FLAIR MR.
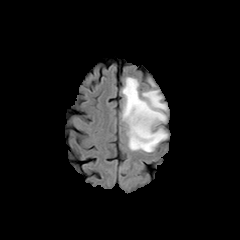
T1-weighted MR image.
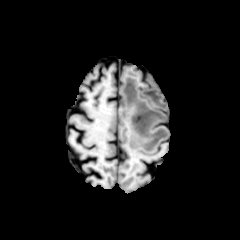
Post-contrast T1-weighted MR image.
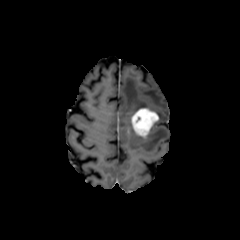
T2-weighted MRI.
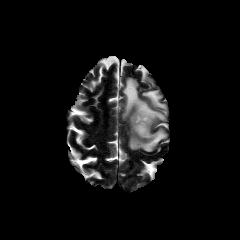
Enhancing tumor: (left=131, top=108, right=159, bottom=138).
Edema: (left=121, top=77, right=167, bottom=152).